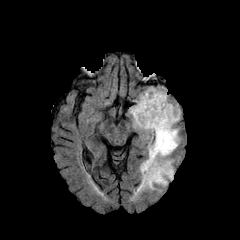
FLAIR MRI.
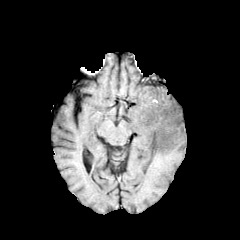
T1-weighted MR.
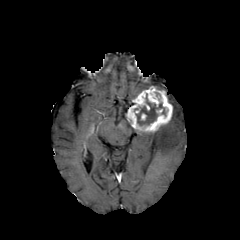
Same slice, post-contrast T1-weighted magnetic resonance.
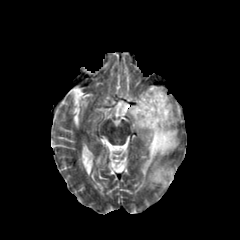
T2-weighted magnetic resonance.
Image size 240x240
Edema: (x1=140, y1=104, x2=180, y2=186).
Enhancing tumor: (x1=127, y1=86, x2=172, y2=133), (x1=140, y1=113, x2=147, y2=121).
Non-enhancing tumor core: (x1=136, y1=104, x2=156, y2=124).